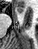

Image size 38x49 | MRI
Anterior hippocampus: rect(15, 7, 22, 14).